T2-weighted magnetic resonance.
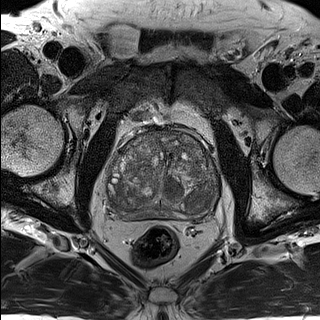
ADC MR image.
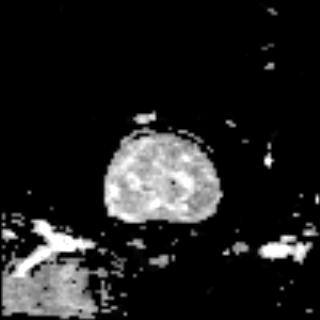
Prostate, Image size 320x320
prostate_transition_zone:
  - box=[108, 134, 217, 213]
prostate_peripheral_zone:
  - box=[115, 204, 213, 219]